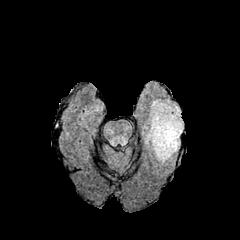
FLAIR MRI.
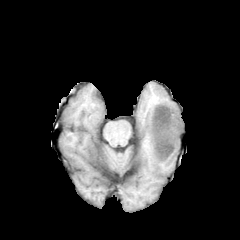
T1-weighted MR.
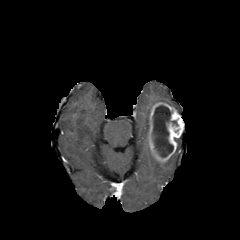
Post-contrast T1-weighted MRI.
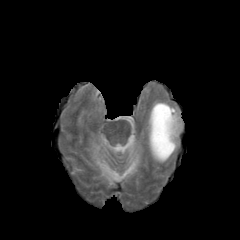
T2-weighted MRI.
Edema: 148, 99, 171, 112; 144, 124, 151, 155.
Non-enhancing tumor core: 153, 105, 173, 157.
Enhancing tumor: 148, 102, 184, 162.